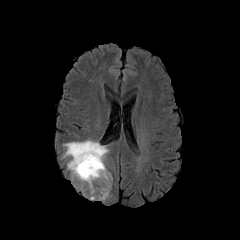
FLAIR MR image.
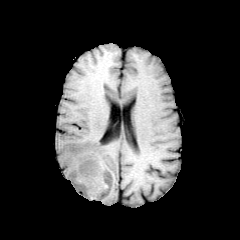
Same slice, T1-weighted MR.
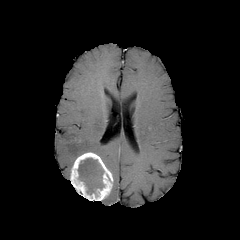
Post-contrast T1-weighted MR image of the same slice.
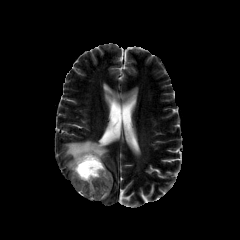
T2-weighted MR image.
Brain
edema:
  - [x1=62, y1=139, x2=109, y2=172]
enhancing_tumor:
  - [x1=70, y1=152, x2=112, y2=200]
non-enhancing_tumor_core:
  - [x1=77, y1=157, x2=104, y2=194]